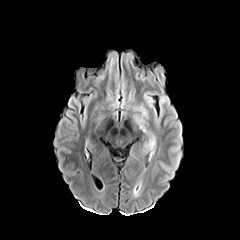
FLAIR MR.
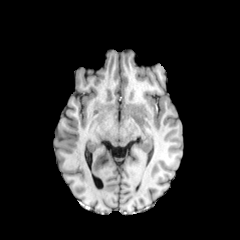
T1-weighted MR.
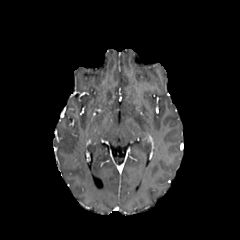
Post-contrast T1-weighted magnetic resonance.
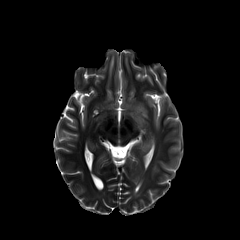
T2-weighted magnetic resonance.
Image size 240x240
3 edema regions are bounded by (x1=121, y1=83, x2=155, y2=142), (x1=143, y1=93, x2=159, y2=124), (x1=140, y1=140, x2=151, y2=153).